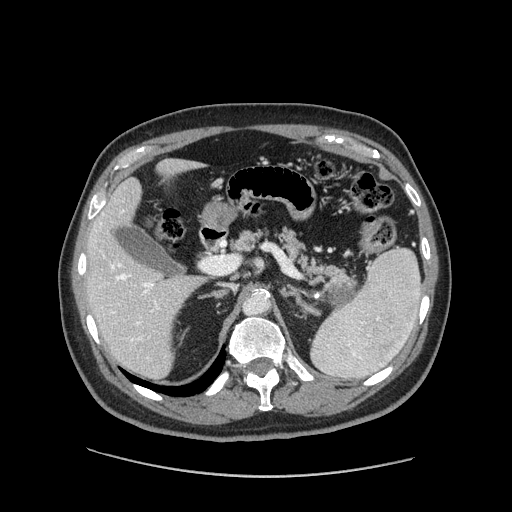 CT scan slice
Findings:
* pancreatic tumor: left=331, top=281, right=357, bottom=306
* pancreas: left=277, top=232, right=357, bottom=291; left=231, top=230, right=265, bottom=250